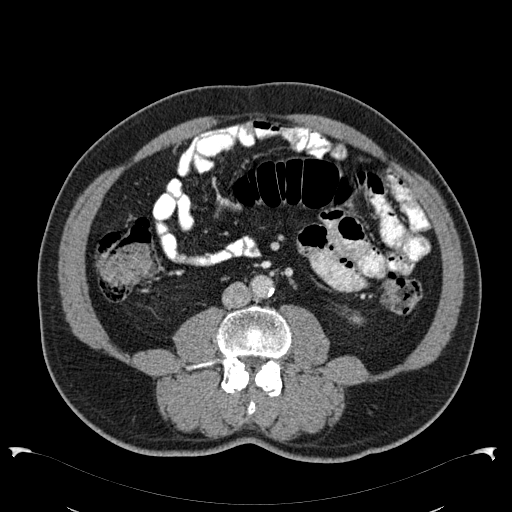
Abdomen | CT image
The kidney is at 349 314 361 323.